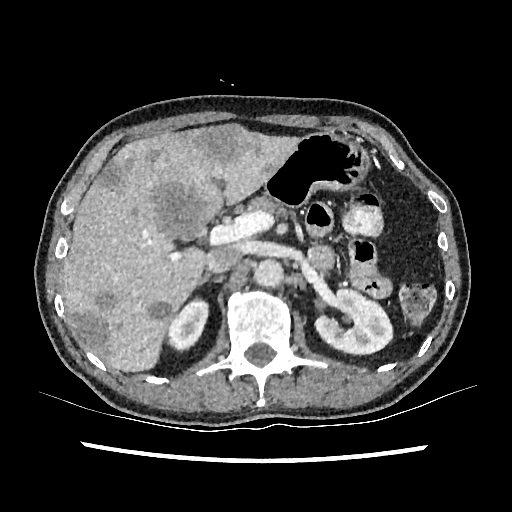

CT slice. Liver.

{
  "hepatic_lesion": [
    "box(96, 158, 133, 188)",
    "box(94, 290, 117, 310)",
    "box(184, 126, 254, 166)",
    "box(72, 312, 111, 354)",
    "box(153, 181, 206, 241)",
    "box(146, 301, 173, 320)",
    "box(145, 149, 160, 164)",
    "box(130, 207, 138, 216)",
    "box(261, 164, 278, 173)"
  ],
  "liver": [
    "box(64, 128, 297, 370)"
  ],
  "kidney": [
    "box(315, 287, 394, 358)",
    "box(169, 301, 207, 348)"
  ]
}